Slice 44/466; CT slice; Field of view 344 mm wide, 1.00 mm slice spacing

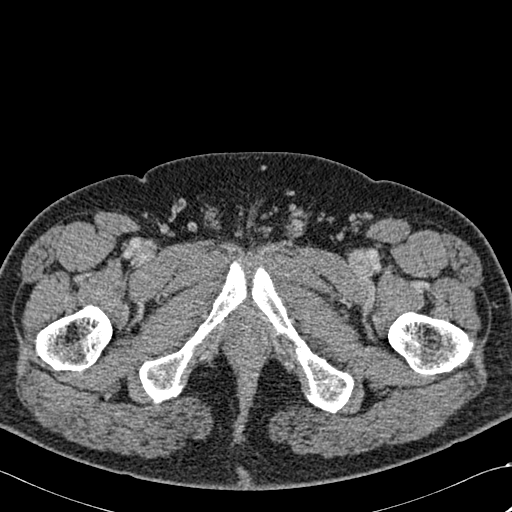 4 bone regions are bounded by <bbox>388, 312, 471, 375</bbox>, <bbox>139, 262, 246, 402</bbox>, <bbox>252, 267, 353, 412</bbox>, <bbox>36, 305, 111, 371</bbox>.